Image size 512x512 | Computed tomography | Image width 335 mm

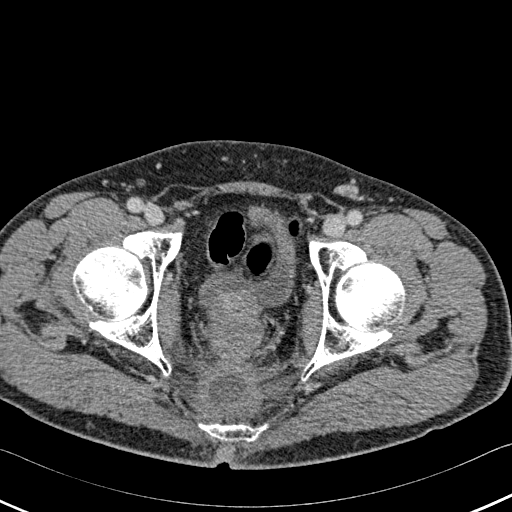
• urinary bladder: 199:214:295:316
• bone: 73:232:181:375, 301:241:404:380, 199:423:266:444